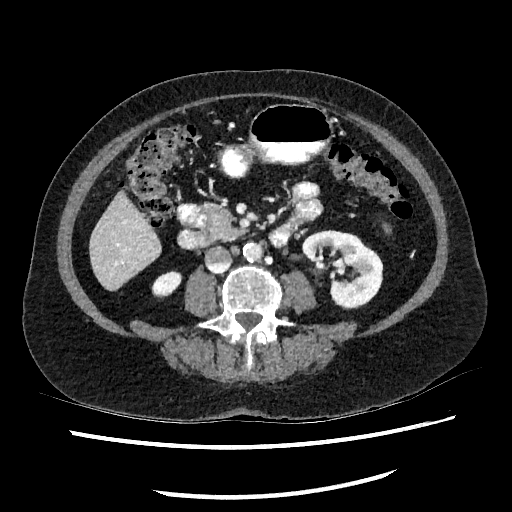

Computed tomography | 512x512
The liver lies within box(89, 189, 160, 289). 2 kidney regions appear at box(153, 272, 180, 294); box(303, 231, 381, 306).